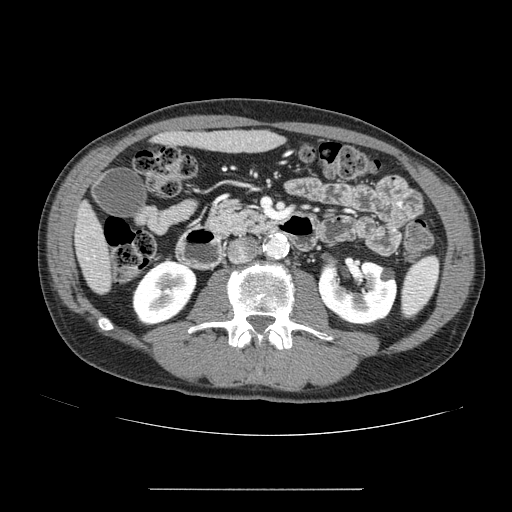

Abdomen. CT.
Segmented structures:
- pancreas: box=[207, 200, 275, 238]